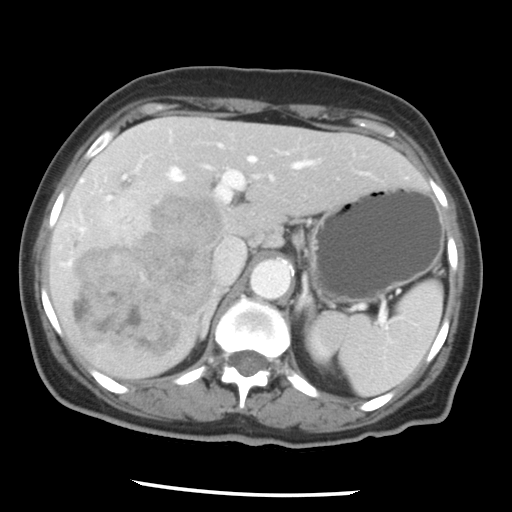 CT image

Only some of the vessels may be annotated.
8 hepatic vessel regions appear at <box>218,239,243,281</box>, <box>81,178,85,181</box>, <box>248,155,257,162</box>, <box>216,166,243,201</box>, <box>294,160,313,168</box>, <box>270,176,272,178</box>, <box>93,180,100,192</box>, <box>166,166,184,182</box>. The liver tumor is at <box>69,188,225,359</box>.